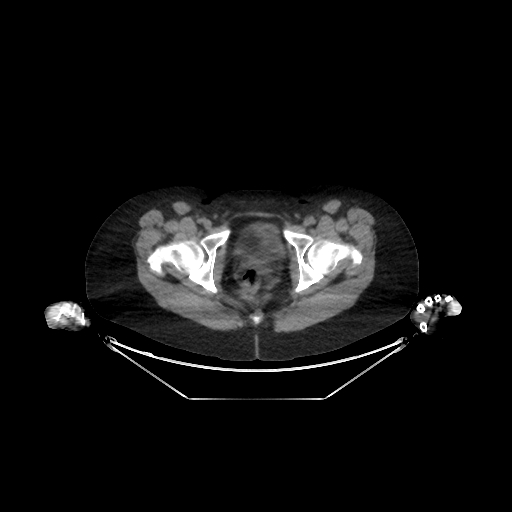 CT scan slice; 512x512 px

<segmentation>
  <urinary_bladder>231:223:284:264</urinary_bladder>
</segmentation>